FLAIR MRI.
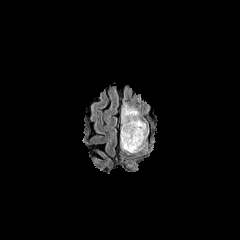
T1-weighted magnetic resonance.
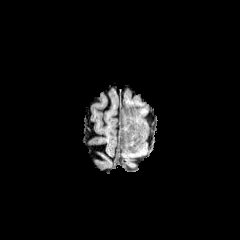
Post-contrast T1-weighted MR image.
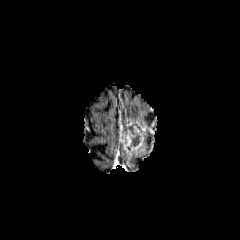
T2-weighted MR image.
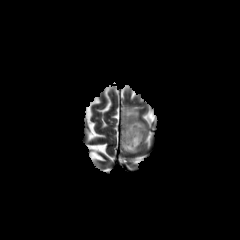
<segmentation>
  <enhancing_tumor>bbox(121, 119, 148, 156)</enhancing_tumor>
  <non-enhancing_tumor_core>bbox(130, 133, 140, 146); bbox(122, 122, 141, 134)</non-enhancing_tumor_core>
  <edema>bbox(121, 104, 142, 126)</edema>
</segmentation>